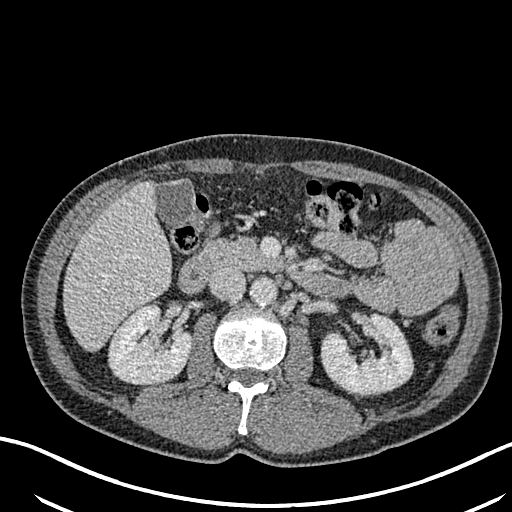

Computed tomography, Liver
{
  "kidney": [
    "l=109, t=306, r=190, b=383",
    "l=322, t=314, r=412, b=393"
  ],
  "liver": [
    "l=65, t=181, r=171, b=349"
  ]
}